FLAIR MR image.
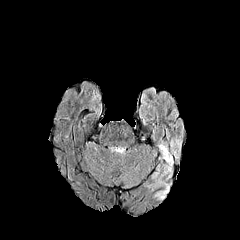
T1-weighted MR image.
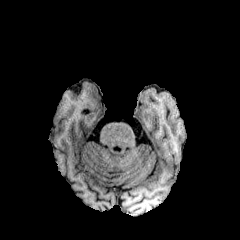
Post-contrast T1-weighted MRI.
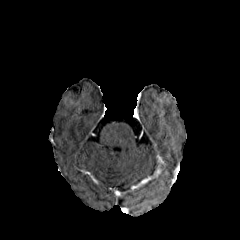
T2-weighted MRI.
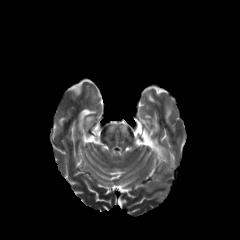
Brain
Findings:
- enhancing tumor: bbox=[151, 166, 164, 178]; bbox=[156, 154, 163, 164]
- edema: bbox=[158, 145, 172, 166]; bbox=[158, 164, 170, 178]; bbox=[149, 176, 164, 185]